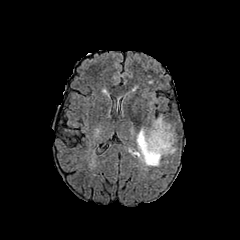
FLAIR MR.
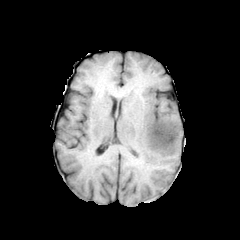
T1-weighted MRI of the same slice.
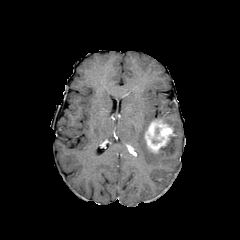
Post-contrast T1-weighted magnetic resonance of the same slice.
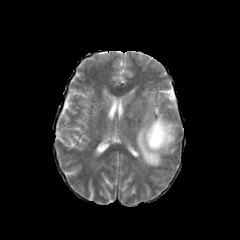
T2-weighted MR.
enhancing tumor: <bbox>144, 117, 176, 153</bbox> | edema: <bbox>159, 115, 176, 134</bbox>, <bbox>134, 119, 176, 166</bbox>